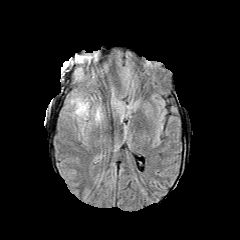
FLAIR MR image.
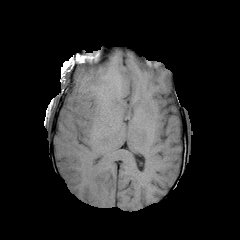
T1-weighted MR.
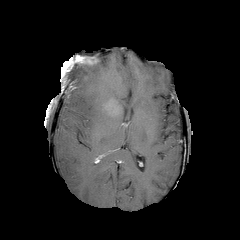
Post-contrast T1-weighted MRI.
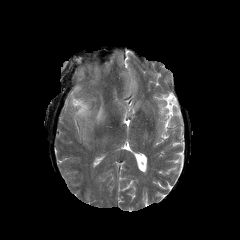
T2-weighted MR.
Annotated regions:
* enhancing tumor: (103,99,122,116)
* edema: (95,107,102,121), (71,98,89,119)